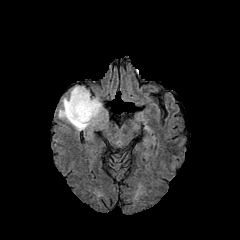
FLAIR MR.
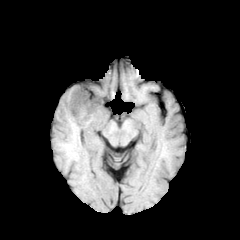
T1-weighted MR image of the same slice.
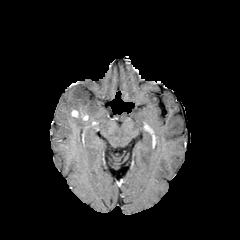
Post-contrast T1-weighted magnetic resonance of the same slice.
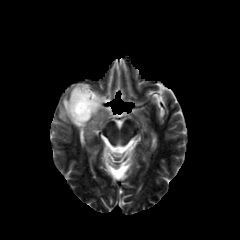
T2-weighted magnetic resonance.
Brain
edema: (58, 86, 102, 130) | enhancing tumor: (70, 109, 78, 118)